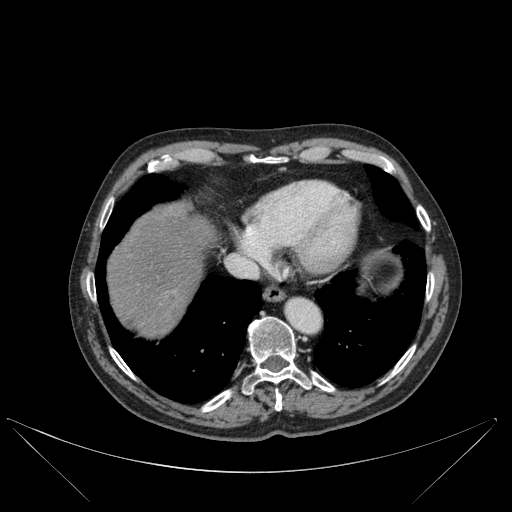 CT slice | Image size 512x512

liver: 108:215:214:337 | lung: 95:174:261:403, 314:241:426:387, 365:165:417:229 | bone: 417:206:430:230, 202:390:230:411, 380:158:392:171, 275:390:281:410, 86:280:95:300, 147:162:157:171, 426:275:434:298, 390:346:414:376, 110:349:134:378, 100:203:111:227, 299:357:314:376, 249:156:285:163, 242:317:334:393